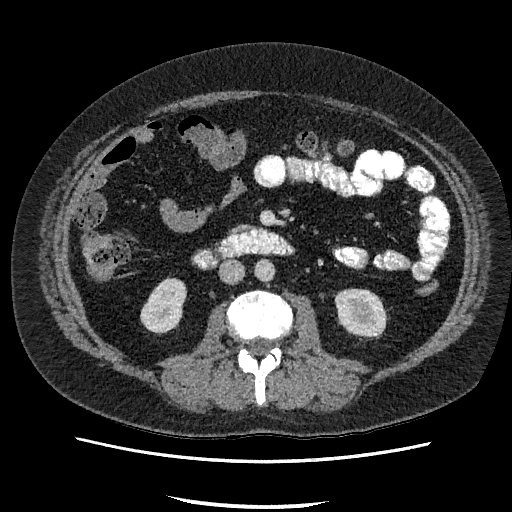
CT
kidney:
  - 141, 279, 184, 331
  - 336, 289, 385, 335